CT image; Image size 512x512
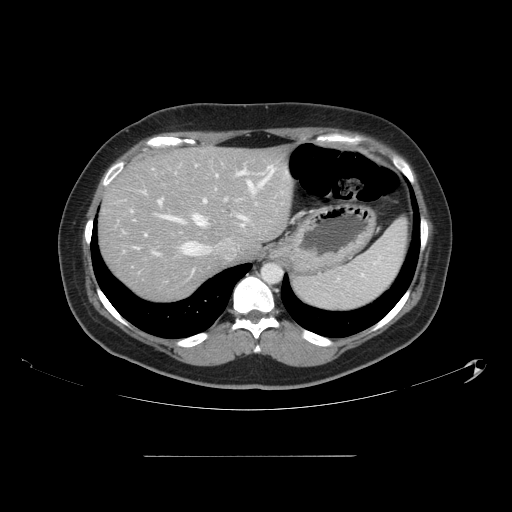

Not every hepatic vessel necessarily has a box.
Segmented structures:
• hepatic vessel: [203, 198, 206, 202], [181, 242, 200, 253], [237, 168, 245, 174], [192, 213, 205, 225], [237, 215, 246, 225], [135, 247, 139, 249], [153, 252, 158, 254], [158, 199, 161, 204], [164, 216, 181, 220], [259, 165, 274, 185], [207, 249, 209, 251], [247, 181, 254, 191], [216, 174, 217, 176]